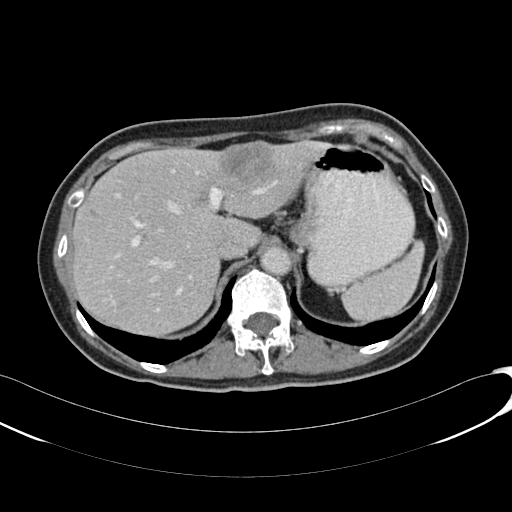 CT slice

{
  "liver": [
    "(72,140,328,333)",
    "(229,144,254,148)"
  ],
  "liver_lesion": [
    "(220,143,275,186)"
  ]
}